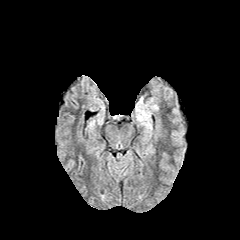
FLAIR magnetic resonance.
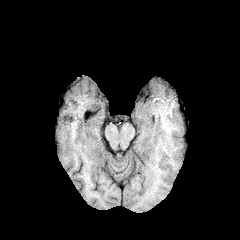
T1-weighted magnetic resonance of the same slice.
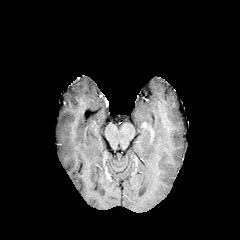
Post-contrast T1-weighted MR of the same slice.
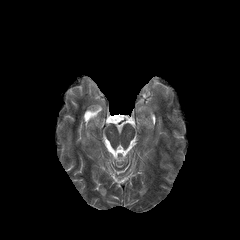
Same slice, T2-weighted MR image.
Head; 240x240
The edema is at region(136, 97, 157, 121).